Slice 63 of 155; Head
FLAIR MR image.
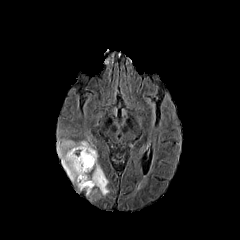
T1-weighted MRI.
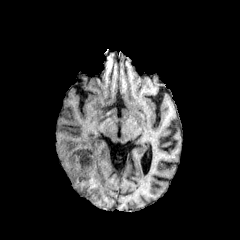
Post-contrast T1-weighted MR image.
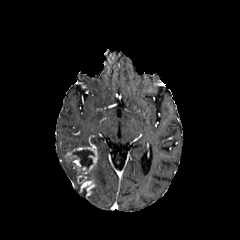
T2-weighted magnetic resonance.
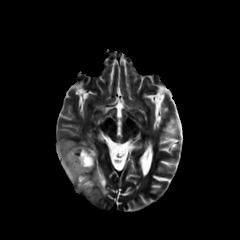
2 edema regions are bounded by <bbox>84, 163, 109, 196</bbox>, <bbox>60, 139, 88, 190</bbox>. The non-enhancing tumor core is located at <bbox>70, 149, 95, 173</bbox>. 3 enhancing tumor regions are located at <bbox>73, 159, 81, 170</bbox>, <bbox>80, 179, 96, 195</bbox>, <bbox>73, 146, 97, 183</bbox>.